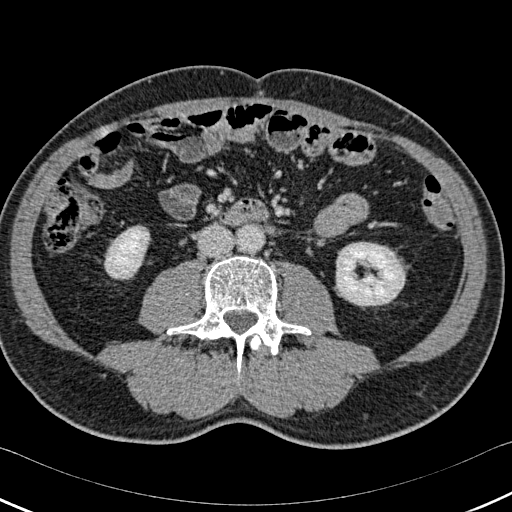

Image size 512x512; Computed tomography

<segmentation>
  <bone>167,256,310,379</bone>
  <kidney>336,242,404,305; 105,226,148,278</kidney>
</segmentation>